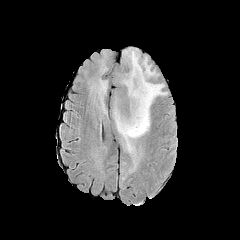
FLAIR MR.
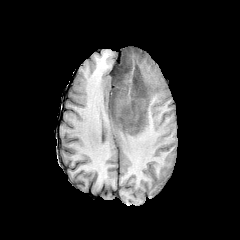
T1-weighted magnetic resonance.
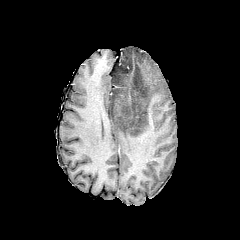
Post-contrast T1-weighted MR image.
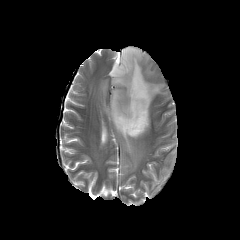
Same slice, T2-weighted MR image.
Non-enhancing tumor core at (112,68,146,126), (117,53,130,76).
Edema at (110,48,165,171), (112,82,131,117).